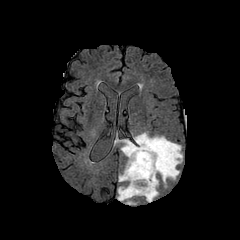
FLAIR magnetic resonance.
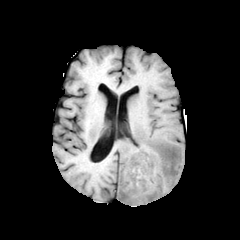
Same slice, T1-weighted MR.
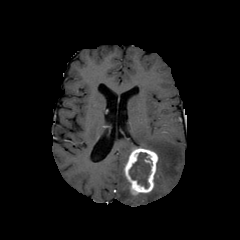
Post-contrast T1-weighted MRI of the same slice.
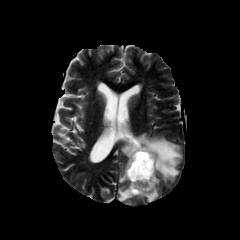
Same slice, T2-weighted MR.
Annotated regions:
• edema: [118, 172, 126, 182], [114, 132, 134, 156], [117, 132, 182, 204]
• non-enhancing tumor core: [130, 153, 149, 179], [138, 178, 147, 187]
• enhancing tumor: [123, 145, 158, 195]